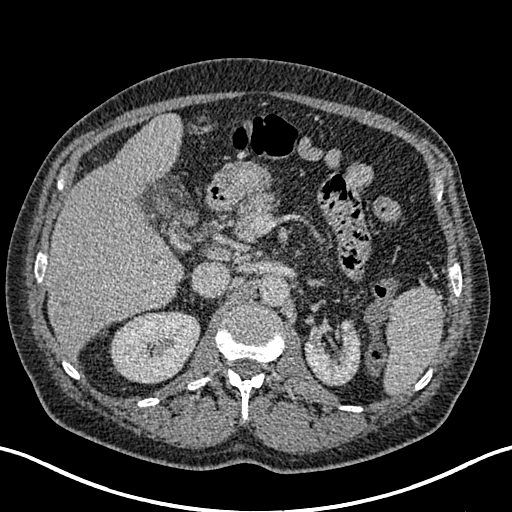 CT slice | Liver
<segmentation>
  <liver>region(47, 115, 183, 358)</liver>
  <focal_liver_lesion>region(87, 310, 97, 321); region(56, 314, 73, 322); region(58, 283, 70, 304)</focal_liver_lesion>
  <kidney>region(112, 312, 199, 382); region(305, 322, 359, 384)</kidney>
</segmentation>